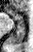 Magnetic resonance, Medial temporal lobe
{
  "posterior_hippocampus": [
    "<box>13,22,24,44</box>"
  ],
  "anterior_hippocampus": [
    "<box>9,10,22,21</box>"
  ]
}